FLAIR MR.
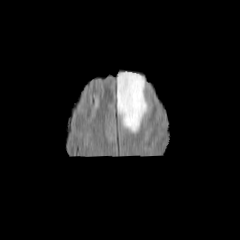
T1-weighted MRI.
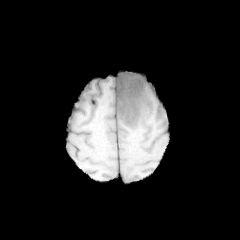
Post-contrast T1-weighted MR.
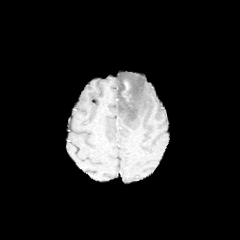
T2-weighted MRI.
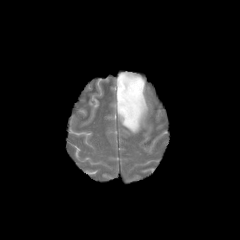
{"edema": ["region(117, 71, 147, 131)"], "enhancing_tumor": ["region(122, 80, 129, 101)"]}